Brain.
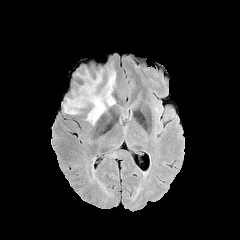
FLAIR MRI.
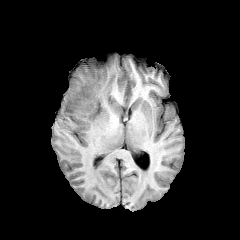
T1-weighted MRI.
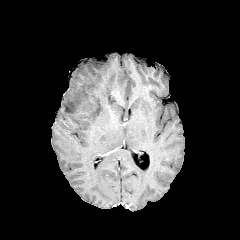
Post-contrast T1-weighted magnetic resonance of the same slice.
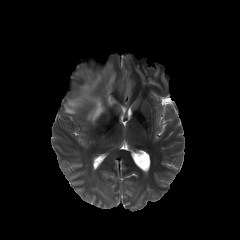
T2-weighted MR.
edema: <box>64,65,116,125</box>